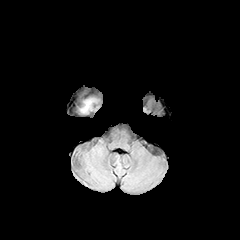
FLAIR MR.
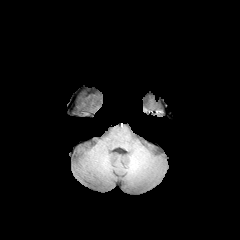
T1-weighted MRI.
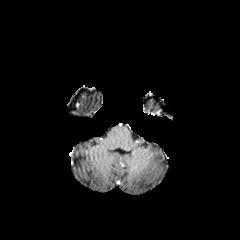
Post-contrast T1-weighted magnetic resonance of the same slice.
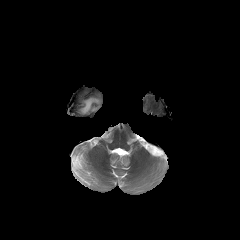
T2-weighted magnetic resonance of the same slice.
Head
edema:
  - bbox(81, 99, 94, 112)